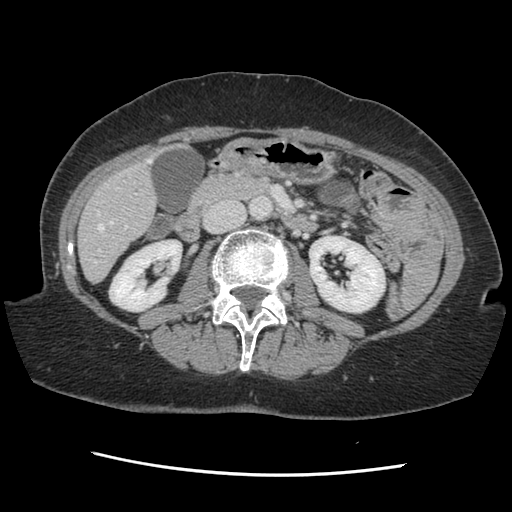 Liver | CT scan slice

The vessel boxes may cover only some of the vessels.
* hepatic vessel: 125,226,126,227; 97,211,98,213; 109,221,112,223; 95,261,96,262; 148,159,151,162; 98,224,103,230; 98,249,100,250